Liver. CT slice.
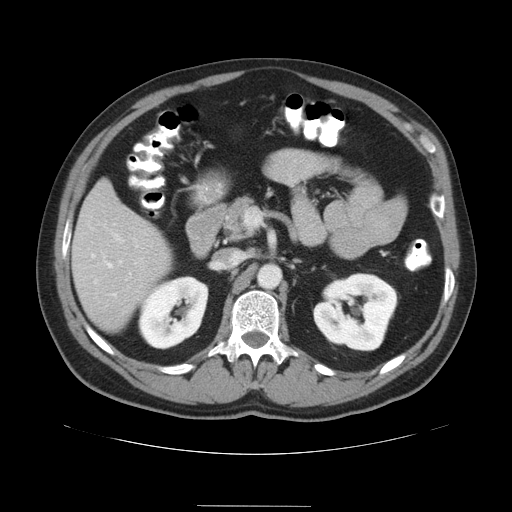 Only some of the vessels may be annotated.
Hepatic vessel: bounding box left=255, top=219, right=257, bottom=221; left=97, top=253, right=112, bottom=268; left=92, top=254, right=95, bottom=258; left=119, top=261, right=122, bottom=263; left=134, top=262, right=136, bottom=264; left=126, top=273, right=131, bottom=280; left=136, top=245, right=138, bottom=247; left=95, top=280, right=98, bottom=282; left=113, top=234, right=124, bottom=242; left=109, top=294, right=116, bottom=297.